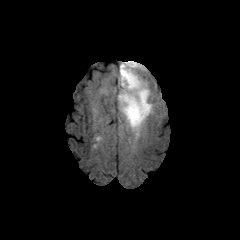
FLAIR MRI.
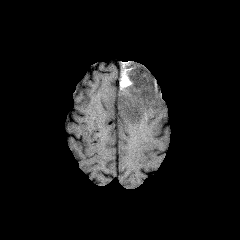
T1-weighted MR.
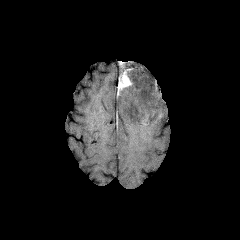
Post-contrast T1-weighted MR.
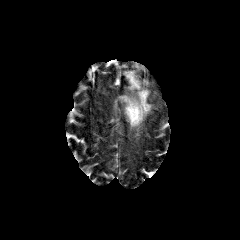
T2-weighted MR.
240x240
• non-enhancing tumor core: 127, 69, 134, 85; 120, 63, 130, 73
• edema: 117, 61, 155, 139
• enhancing tumor: 118, 69, 131, 88